Slice 213/245, Abdomen, CT, Image width 386 mm
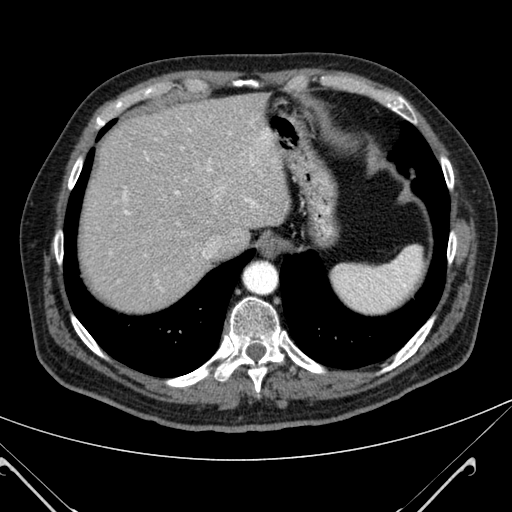
<segmentation>
  <liver>78,91,291,313</liver>
</segmentation>